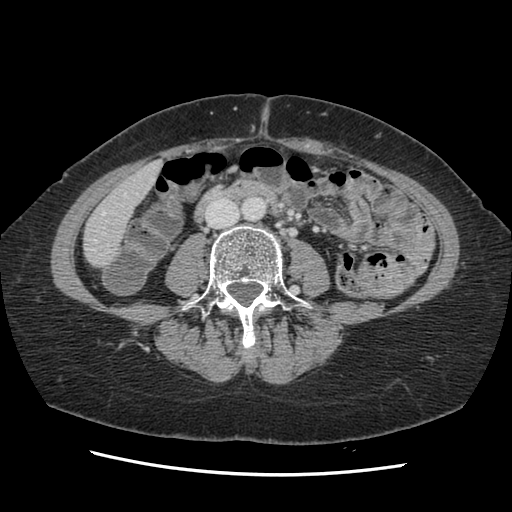
CT image. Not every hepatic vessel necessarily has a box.
2 hepatic vessel regions are bounded by bbox(102, 212, 104, 214); bbox(94, 239, 96, 241).